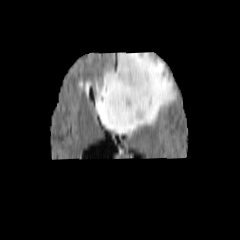
FLAIR MR image.
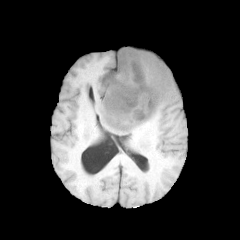
T1-weighted magnetic resonance of the same slice.
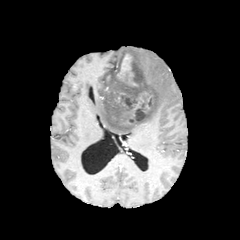
Post-contrast T1-weighted MR of the same slice.
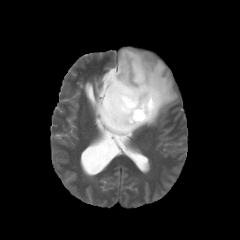
T2-weighted magnetic resonance of the same slice.
Brain. Image size 240x240.
* enhancing tumor: <box>117,54,131,78</box>
* non-enhancing tumor core: <box>101,52,155,126</box>
* edema: <box>94,48,179,134</box>